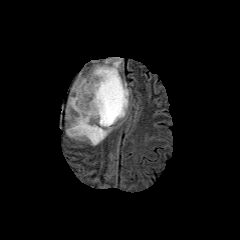
FLAIR magnetic resonance.
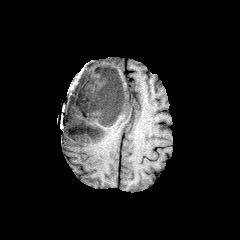
T1-weighted magnetic resonance of the same slice.
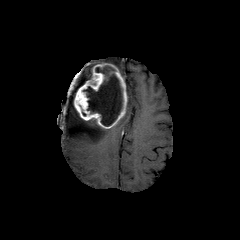
Post-contrast T1-weighted MRI of the same slice.
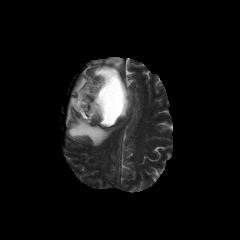
T2-weighted MRI of the same slice.
240x240; Head
Edema at rect(102, 57, 123, 72); rect(65, 65, 113, 146); rect(123, 81, 133, 119).
Enhancing tumor at rect(73, 62, 127, 129).
Non-enhancing tumor core at rect(84, 74, 122, 126).